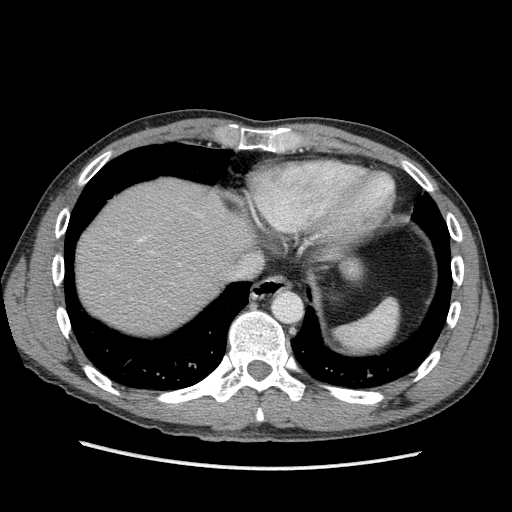 CT.
liver:
  - x1=314 y1=235 x2=344 y2=257
  - x1=75 y1=177 x2=260 y2=336